CT scan slice

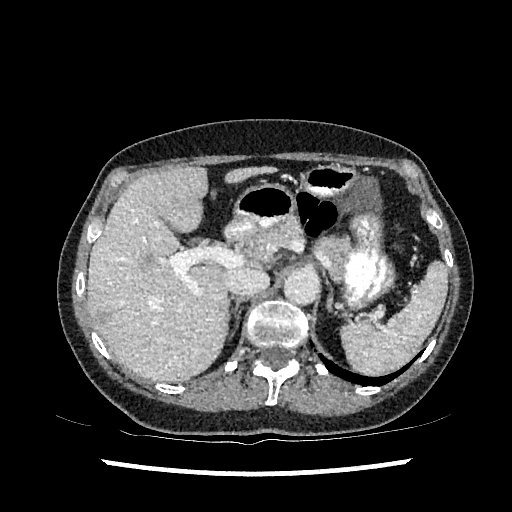 Findings:
• liver lesion: region(89, 302, 110, 325); region(139, 253, 154, 270)
• liver: region(227, 167, 275, 183); region(88, 166, 226, 381)